CT, Abdomen, Slice 224 of 605 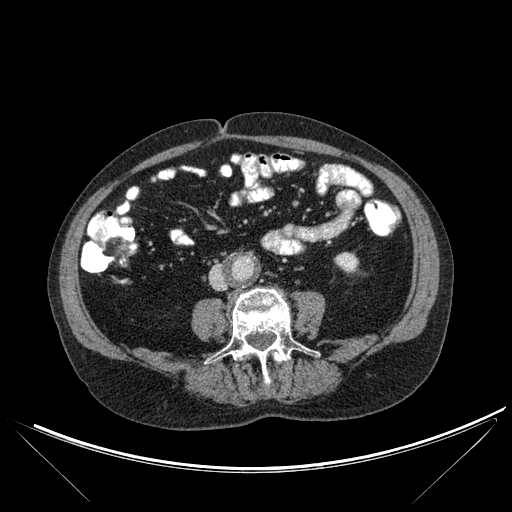 {
  "kidney": [
    "l=335, t=252, r=357, b=271"
  ],
  "bone": [
    "l=221, t=288, r=306, b=392"
  ]
}